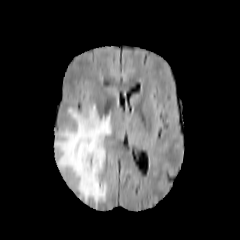
FLAIR MR.
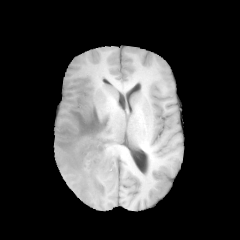
Same slice, T1-weighted MR.
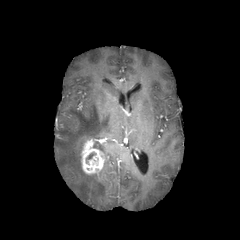
Post-contrast T1-weighted MR of the same slice.
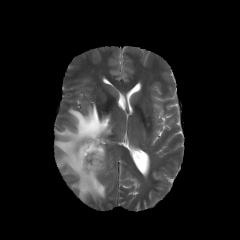
Same slice, T2-weighted magnetic resonance.
Brain. Image size 240x240.
{"edema": ["(54,105,112,203)"], "non-enhancing_tumor_core": ["(85,151,94,163)"], "enhancing_tumor": ["(81,139,104,174)"]}